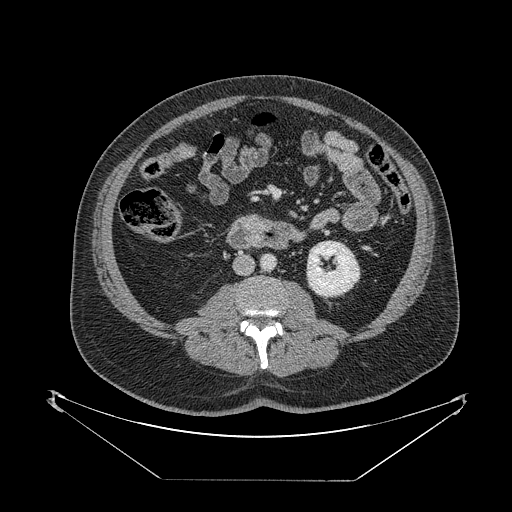

Abdomen | CT

The pancreatic tumor is at <bbox>249, 218, 259, 230</bbox>.